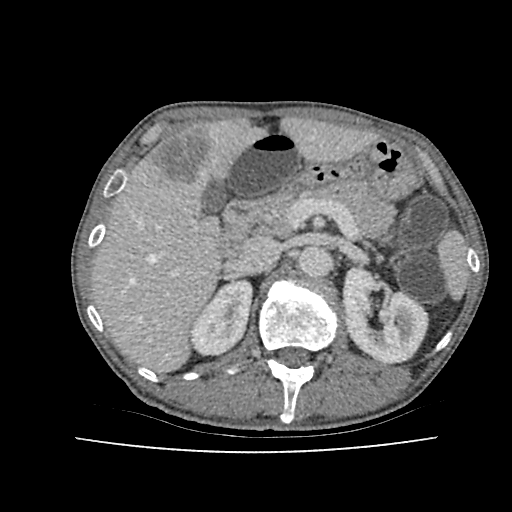

Computed tomography | Image size 512x512

liver lesion: (151,130,213,185) | liver: (284,119,370,160), (94,121,259,368) | kidney: (192,282,251,354), (344,269,426,362)